Image width 240 mm. Brain. Slice index 45.
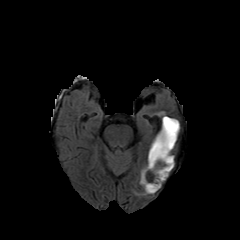
FLAIR MR image.
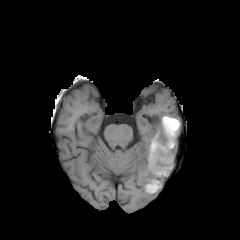
T1-weighted MR.
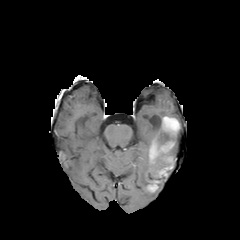
Post-contrast T1-weighted magnetic resonance.
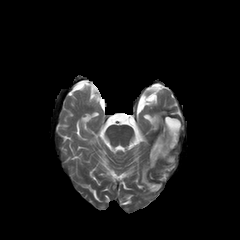
T2-weighted MR image.
non-enhancing tumor core: bbox(146, 118, 179, 191) | edema: bbox(140, 153, 156, 193); bbox(153, 129, 165, 141) | enhancing tumor: bbox(150, 145, 161, 159); bbox(164, 117, 179, 135)